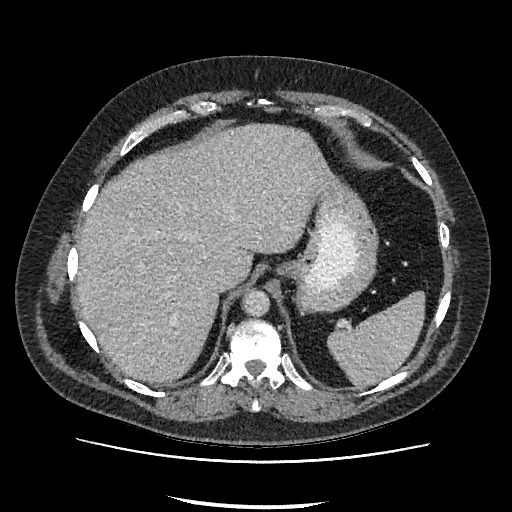
CT scan slice

<segmentation>
  <liver>box=[78, 125, 326, 381]</liver>
</segmentation>